Slice 155 of 696 | 512x512 px | Image width 339 mm | CT image
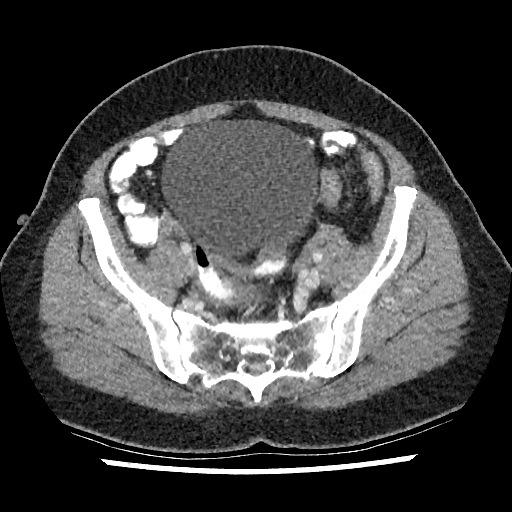
urinary bladder: <bbox>162, 120, 319, 264</bbox>